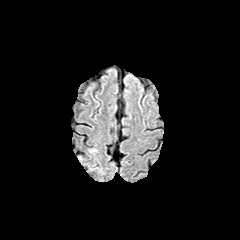
FLAIR magnetic resonance.
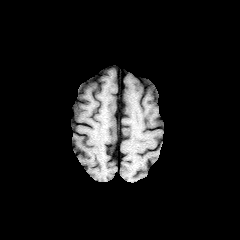
Same slice, T1-weighted MR image.
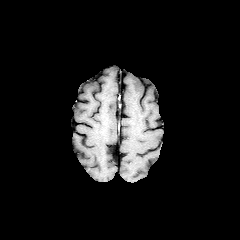
Post-contrast T1-weighted MR of the same slice.
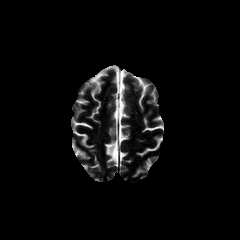
T2-weighted magnetic resonance.
Brain
The edema is bounded by 80, 145, 102, 171.